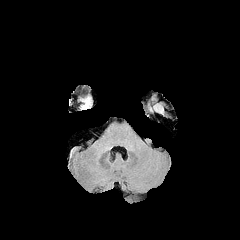
FLAIR MRI.
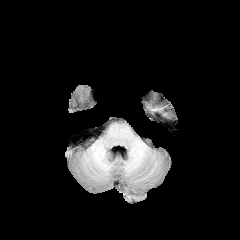
T1-weighted MR image of the same slice.
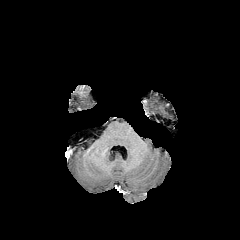
Post-contrast T1-weighted MR.
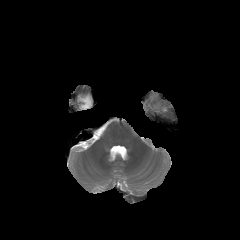
T2-weighted MRI of the same slice.
Image size 240x240
The edema is at box=[80, 96, 91, 108].